FLAIR MRI.
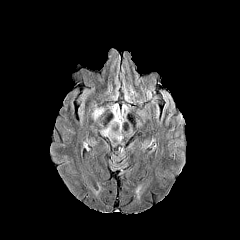
T1-weighted MRI.
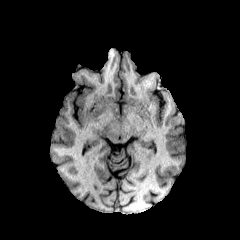
Post-contrast T1-weighted MR image.
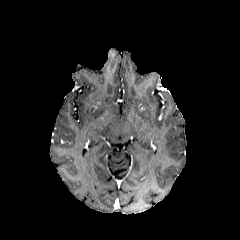
T2-weighted magnetic resonance.
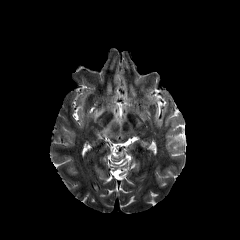
Brain
edema:
  - region(94, 108, 102, 118)